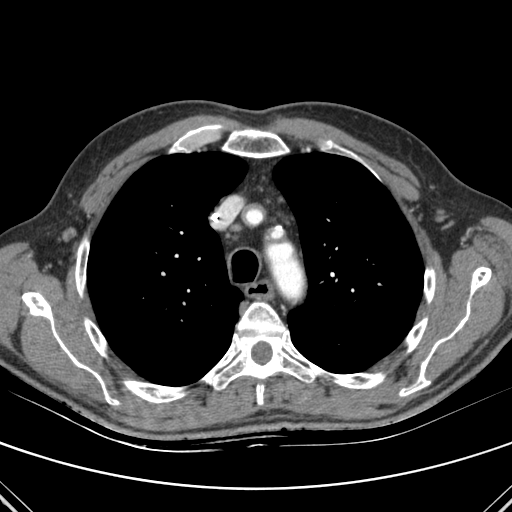 CT | Image size 512x512
Bone = [x1=75, y1=238, x2=88, y2=296], [x1=325, y1=140, x2=361, y2=162], [x1=170, y1=124, x2=222, y2=152], [x1=222, y1=129, x2=289, y2=157], [x1=202, y1=302, x2=385, y2=404], [x1=84, y1=318, x2=106, y2=356], [x1=22, y1=292, x2=119, y2=405], [x1=424, y1=268, x2=435, y2=302], [x1=406, y1=317, x2=427, y2=352], [x1=123, y1=380, x2=185, y2=403], [x1=470, y1=267, x2=491, y2=295], [x1=399, y1=302, x2=470, y2=396].
Lung = [x1=87, y1=152, x2=247, y2=386], [x1=272, y1=152, x2=423, y2=373].